CT scan slice; Image size 512x512

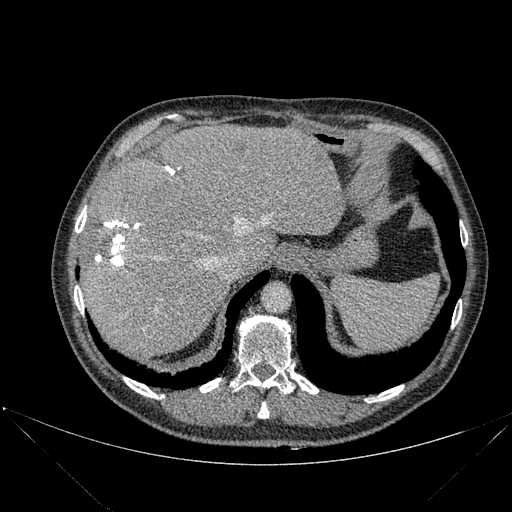

Lung: 89, 271, 269, 389; 291, 158, 465, 393.
Liver: 79, 125, 342, 355.
Bone: 258, 402, 268, 418; 451, 307, 461, 328; 200, 378, 221, 392; 365, 385, 403, 402; 231, 316, 318, 393; 460, 222, 467, 245; 74, 286, 83, 314; 123, 377, 160, 398; 75, 207, 86, 232.